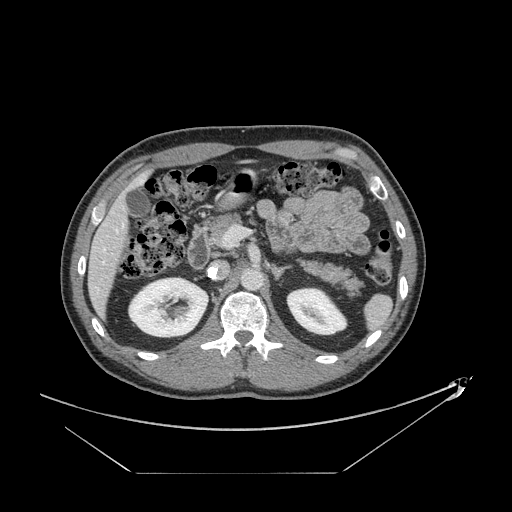 Abdomen. CT slice. Image size 512x512.

{"pancreas": ["296,256,360,296", "208,214,242,250"]}